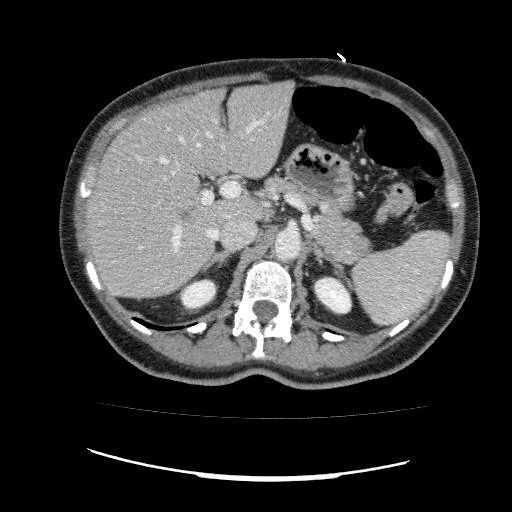 Liver; CT scan slice
{"hepatic_lesion": ["178 209 190 221"], "kidney": ["316 278 350 312", "182 281 214 307"], "liver": ["85 80 294 298"]}